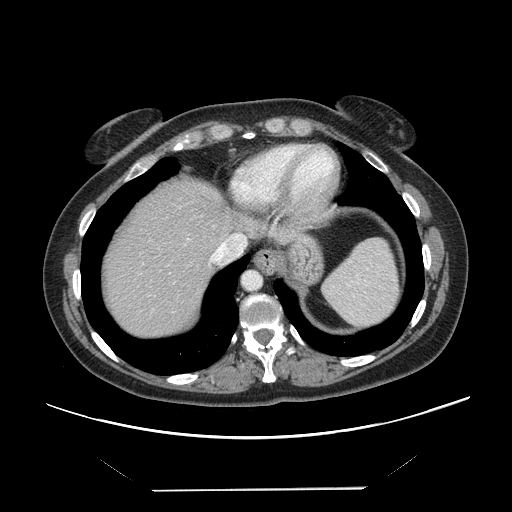

512x512 px; CT; Liver
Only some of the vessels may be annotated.
{"hepatic_vessel": ["(209, 233, 243, 264)"]}